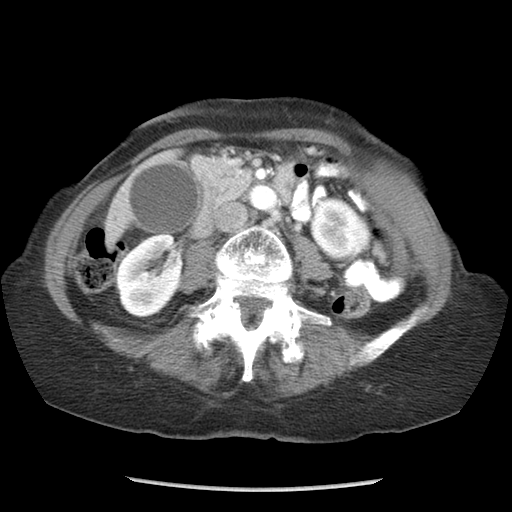

CT image
The pancreas is at left=202, top=155, right=251, bottom=200.